FLAIR MRI.
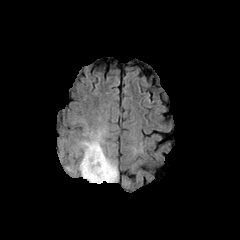
T1-weighted MR.
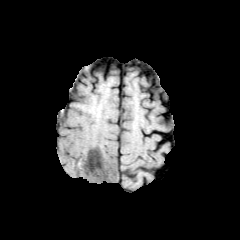
Post-contrast T1-weighted MR.
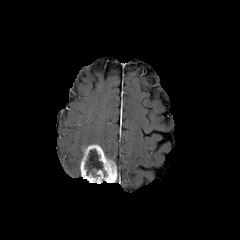
T2-weighted MRI.
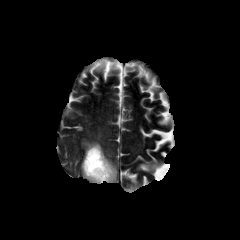
Head
Segmented structures:
• edema: (64, 118, 119, 182)
• non-enhancing tumor core: (85, 149, 107, 176)
• enhancing tumor: (80, 145, 117, 183)